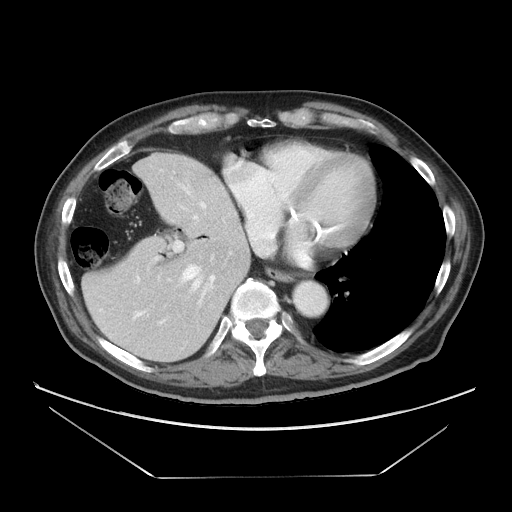
512x512 px, CT slice

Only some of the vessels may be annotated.
hepatic vessel: region(179, 264, 215, 294); region(135, 276, 139, 282); region(172, 240, 183, 251); region(133, 310, 147, 319)